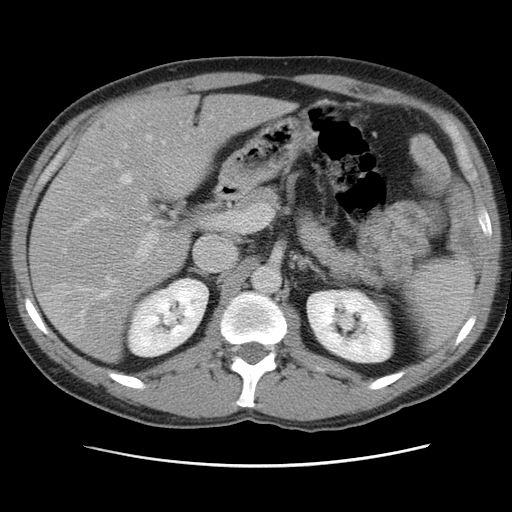
Abdomen; Computed tomography; Image size 512x512
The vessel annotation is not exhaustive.
[15/18] hepatic vessel: x1=95, y1=212, x2=100, y2=216; x1=110, y1=217, x2=112, y2=219; x1=115, y1=161, x2=119, y2=166; x1=78, y1=287, x2=92, y2=291; x1=98, y1=291, x2=110, y2=298; x1=124, y1=144, x2=127, y2=147; x1=121, y1=172, x2=131, y2=183; x1=107, y1=277, x2=116, y2=283; x1=61, y1=284, x2=66, y2=285; x1=147, y1=135, x2=151, y2=140; x1=143, y1=216, x2=150, y2=220; x1=136, y1=234, x2=157, y2=260; x1=101, y1=208, x2=106, y2=214; x1=63, y1=249, x2=66, y2=252; x1=134, y1=272, x2=136, y2=276 | liver tumor: x1=43, y1=285, x2=75, y2=335; x1=97, y1=109, x2=133, y2=131